Slice 59 of 95 | Computed tomography | Image size 512x512 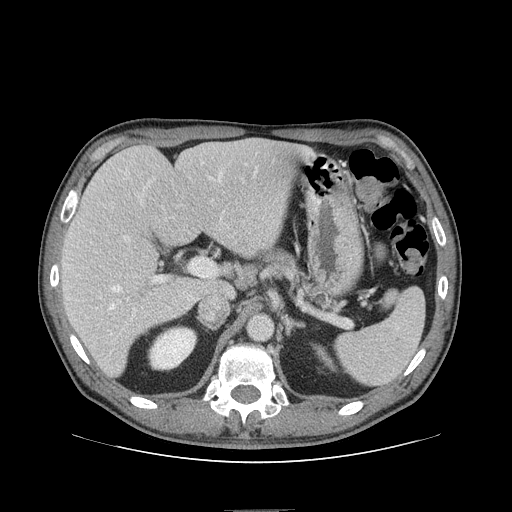 Pancreas: bounding box <bbox>259, 247, 332, 306</bbox>.
Pancreatic tumor: bounding box <bbox>275, 254, 292, 268</bbox>.